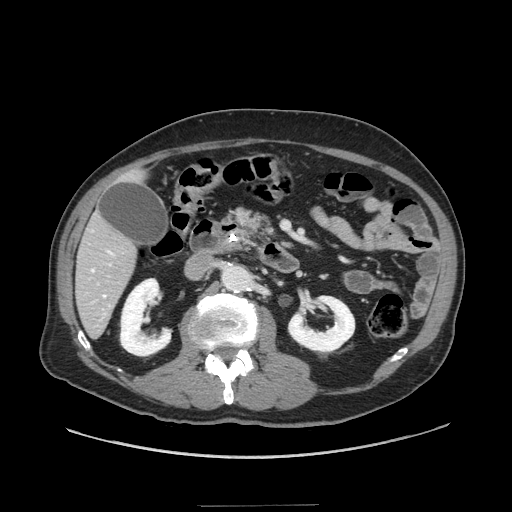 512x512 px. Computed tomography.
* pancreas: box(237, 209, 270, 233)